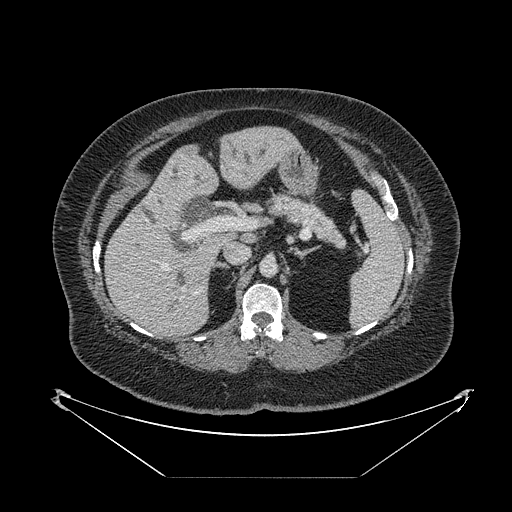
Abdomen, CT scan slice
Pancreas: bounding box left=264, top=191, right=347, bottom=248.